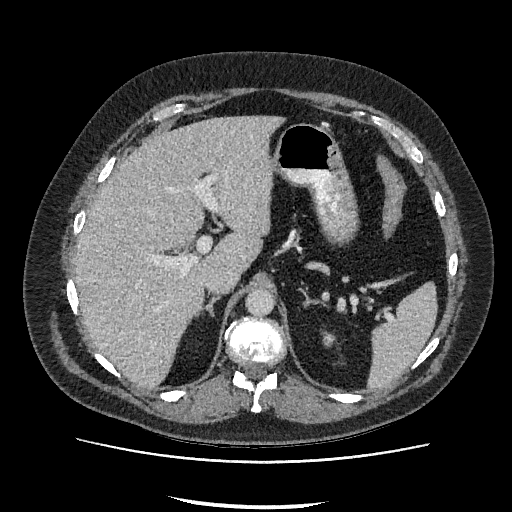

Liver, CT image
Liver: 76,116,282,387.